Slice 211 of 424 | CT slice | Liver 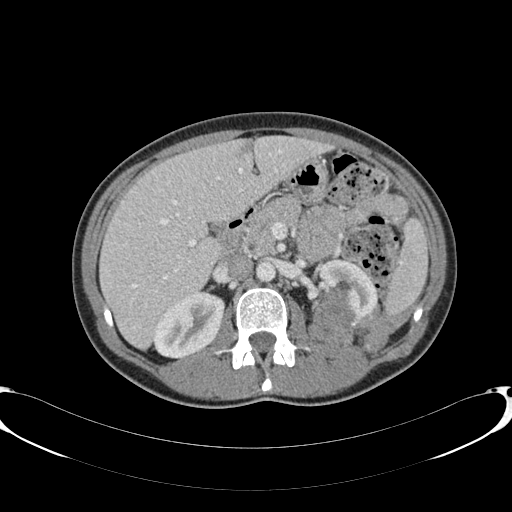

liver_lesion:
  - 242, 139, 253, 152
liver:
  - 101, 136, 334, 348
kidney:
  - 314, 260, 376, 349
  - 154, 293, 223, 357